Field of view 403x403 mm | CT image 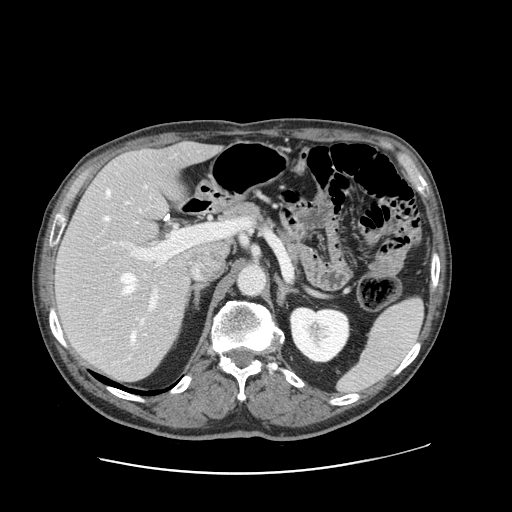
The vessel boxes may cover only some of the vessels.
Annotated regions:
- hepatic vessel: (x1=131, y1=333, x2=134, y2=342), (x1=150, y1=293, x2=156, y2=308), (x1=121, y1=273, x2=135, y2=292), (x1=104, y1=216, x2=108, y2=220), (x1=120, y1=242, x2=122, y2=244), (x1=139, y1=209, x2=140, y2=211), (x1=126, y1=202, x2=128, y2=203), (x1=135, y1=248, x2=151, y2=257), (x1=106, y1=190, x2=110, y2=196)